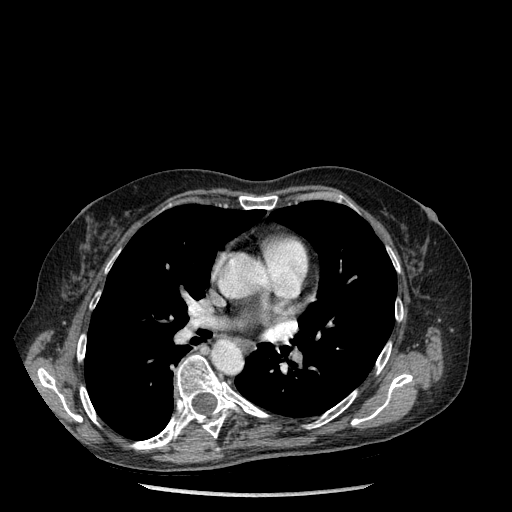 CT slice | Chest | Image size 512x512
11 bone regions are located at 305:390:356:428, 395:298:403:321, 130:354:268:449, 105:250:119:272, 239:195:277:209, 80:386:98:425, 376:342:391:374, 387:247:400:272, 77:334:86:361, 351:373:412:425, 37:367:82:422. 2 lung regions are located at 235:200:396:417, 84:204:264:440.